FLAIR MR.
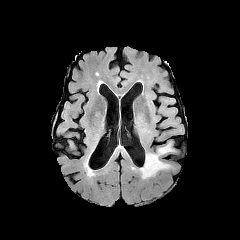
T1-weighted MR image.
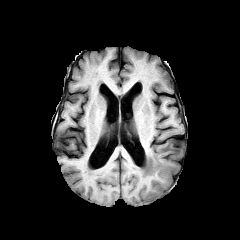
Post-contrast T1-weighted magnetic resonance.
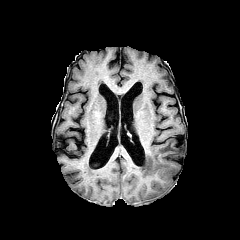
T2-weighted magnetic resonance.
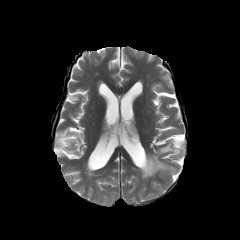
Edema = left=138, top=141, right=177, bottom=178.